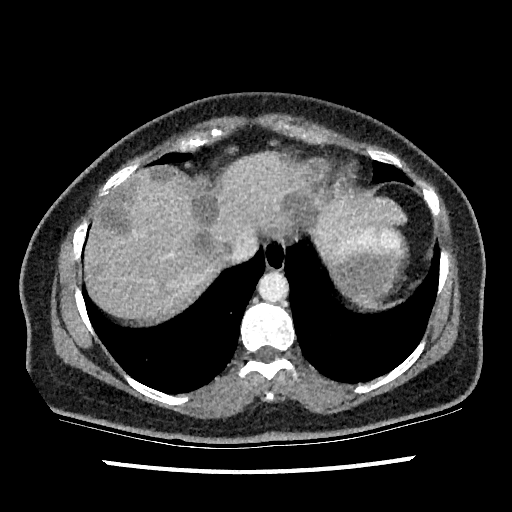

CT; 512x512 px
* focal liver lesion: 187, 179, 217, 228; 194, 230, 230, 258; 152, 168, 174, 183; 283, 193, 312, 223; 99, 188, 134, 234
* liver: 85, 154, 404, 320